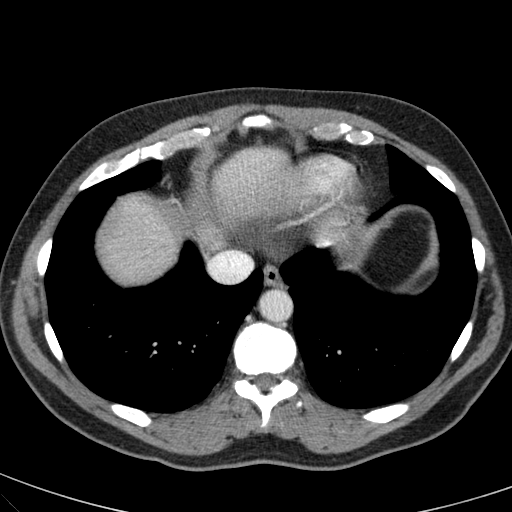
Computed tomography.

3 liver regions are located at bbox(102, 198, 196, 278); bbox(214, 151, 288, 211); bbox(317, 222, 338, 229).